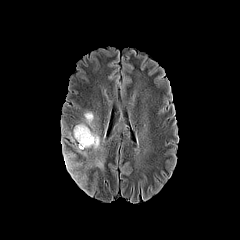
FLAIR MR.
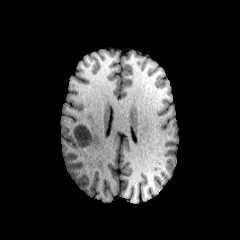
T1-weighted MR of the same slice.
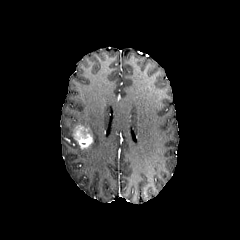
Post-contrast T1-weighted MRI of the same slice.
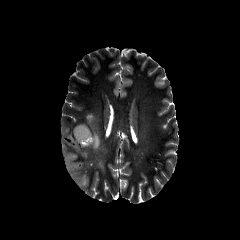
T2-weighted MR.
Head
Edema: {"x1": 67, "y1": 113, "x2": 101, "y2": 156}, {"x1": 94, "y1": 159, "x2": 103, "y2": 168}, {"x1": 63, "y1": 152, "x2": 85, "y2": 188}.
Enhancing tumor: {"x1": 74, "y1": 126, "x2": 93, "y2": 150}.